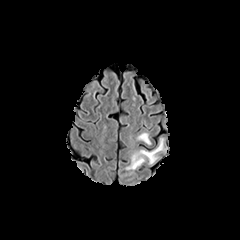
FLAIR magnetic resonance.
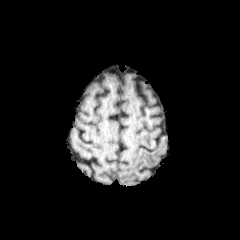
T1-weighted magnetic resonance.
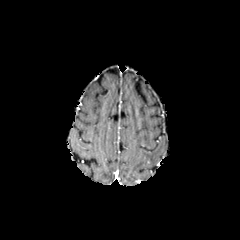
Post-contrast T1-weighted magnetic resonance.
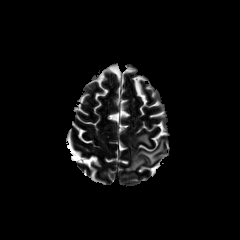
T2-weighted MR.
Head.
Edema at box=[137, 133, 151, 145]; box=[125, 138, 164, 170].